CT scan slice | Liver | Slice 423/771 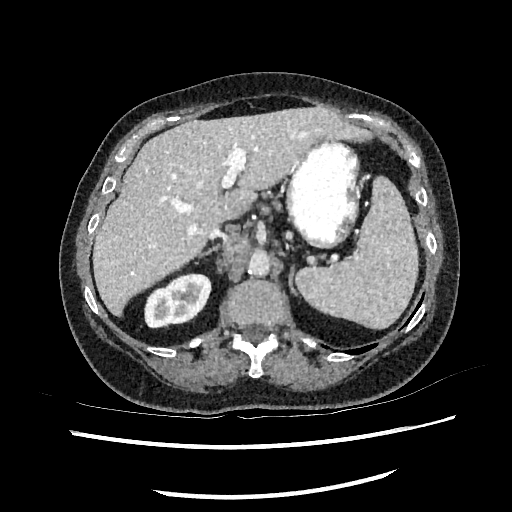 Kidney: bounding box x1=145, y1=275, x2=210, y2=326.
Liver: bounding box x1=92, y1=106, x2=371, y2=316.